CT slice.
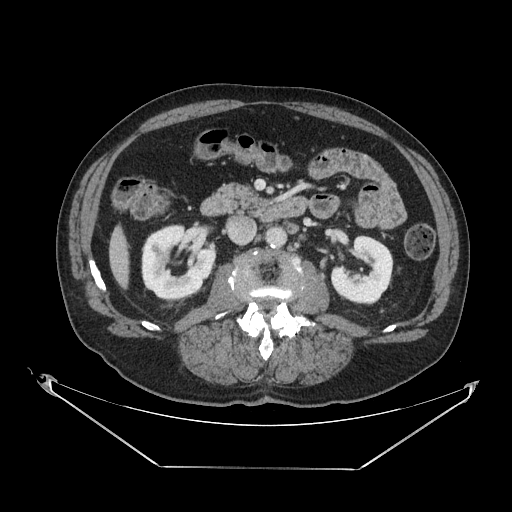 • pancreas: [x1=214, y1=182, x2=265, y2=217]